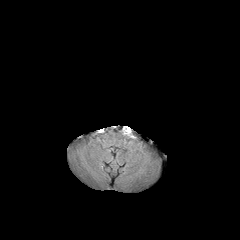
FLAIR MR image.
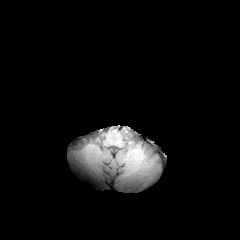
Same slice, T1-weighted MR.
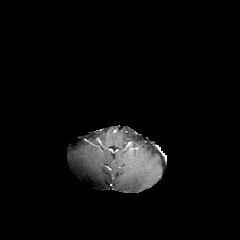
Same slice, post-contrast T1-weighted MR.
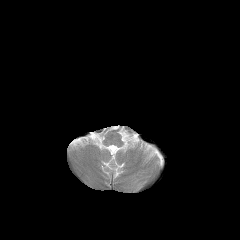
T2-weighted MRI.
Image size 240x240. Brain.
edema: bbox=[122, 131, 133, 141]